Computed tomography, Lower abdomen

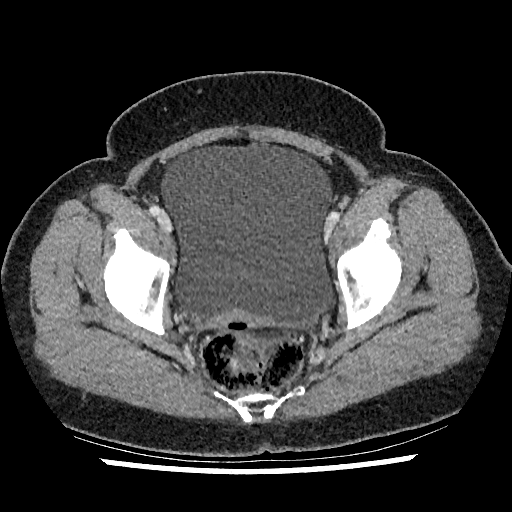

Urinary bladder at <bbox>161, 143, 333, 329</bbox>.